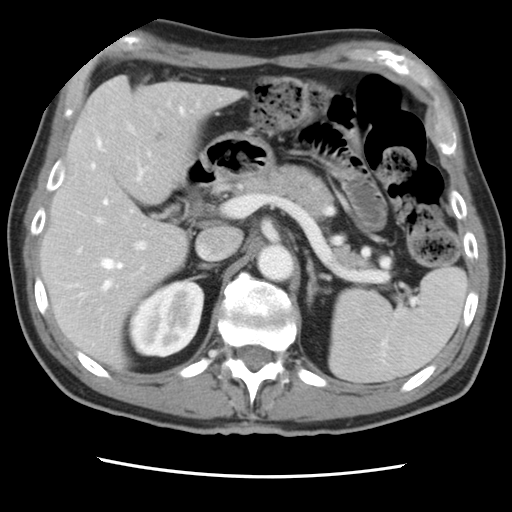
CT slice, Liver
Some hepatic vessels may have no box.
Segmented structures:
• hepatic vessel: box(102, 258, 122, 268); box(104, 281, 110, 288); box(180, 108, 183, 113); box(92, 163, 95, 167); box(102, 149, 104, 150); box(69, 285, 71, 286); box(137, 242, 144, 248); box(137, 166, 145, 180); box(97, 139, 101, 146); box(96, 218, 102, 222); box(131, 210, 133, 211); box(104, 200, 107, 203); box(148, 152, 150, 154)